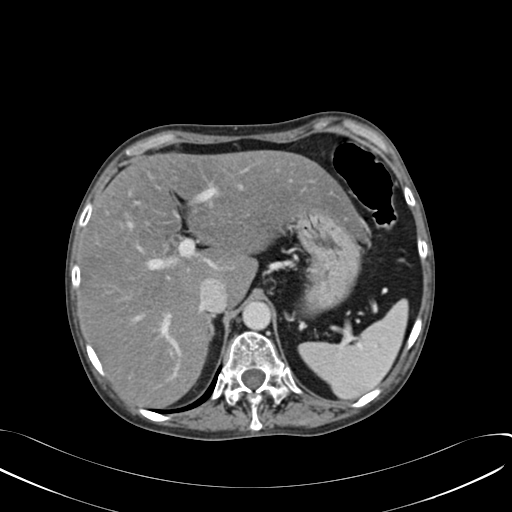

CT. Liver = [79, 150, 369, 407].